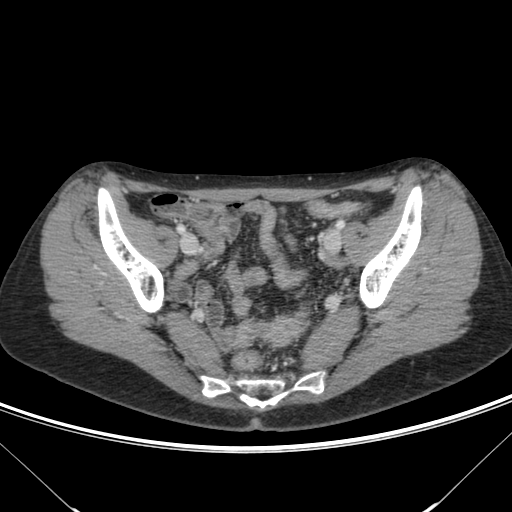 Image size 512x512, CT slice

colon_tumor:
  - x1=235, y1=317, x2=303, y2=347